FLAIR MR image.
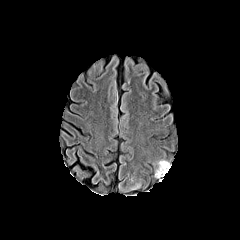
T1-weighted MR.
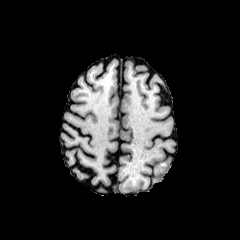
Post-contrast T1-weighted MR.
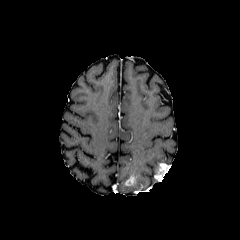
T2-weighted MR.
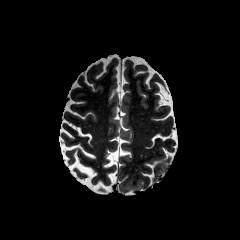
Head; Image size 240x240
2 edema regions appear at box(151, 159, 167, 169); box(118, 178, 141, 192). 2 enhancing tumor regions appear at box(154, 161, 171, 180); box(124, 174, 136, 185).